CT slice | Slice 22/81 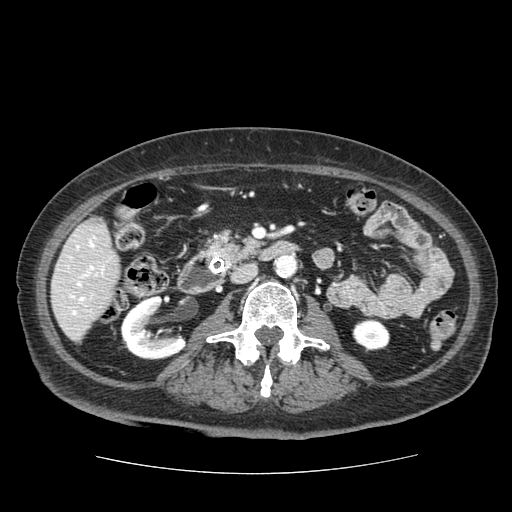

Findings:
- pancreas: (207, 233, 260, 264)